FLAIR MR image.
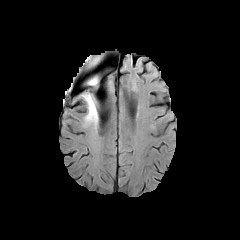
T1-weighted MRI.
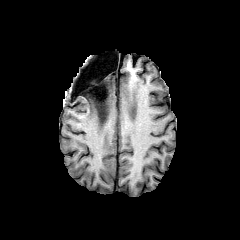
Post-contrast T1-weighted magnetic resonance.
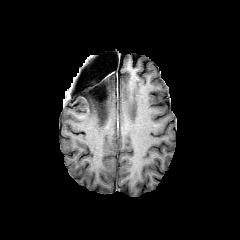
T2-weighted MR image.
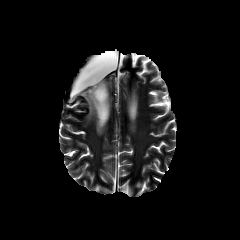
Brain
non-enhancing tumor core: box(83, 76, 99, 111); box(86, 56, 96, 65) | edema: box(79, 94, 100, 130)